Field of view 387 mm wide, 0.80 mm slice spacing; CT image; 512x512; Abdomen 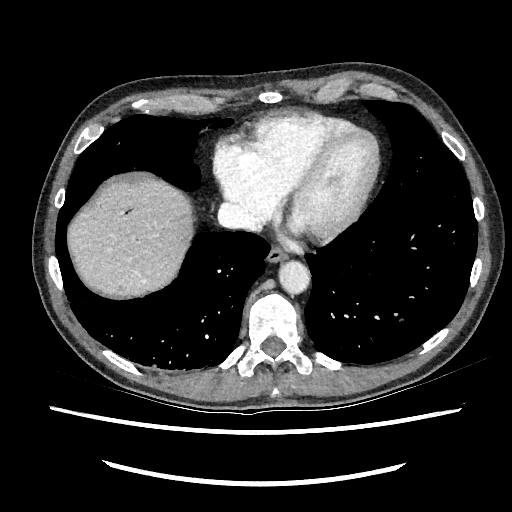

Liver = 69 180 190 294.